Slice 69/155
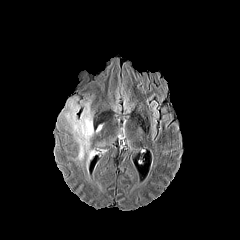
FLAIR magnetic resonance.
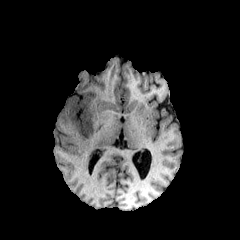
Same slice, T1-weighted magnetic resonance.
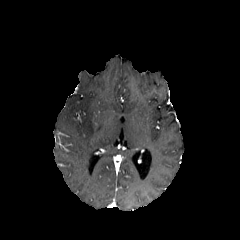
Post-contrast T1-weighted MRI.
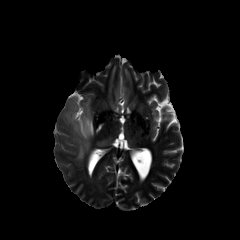
T2-weighted MRI of the same slice.
Edema: bounding box {"x1": 72, "y1": 111, "x2": 94, "y2": 160}, {"x1": 86, "y1": 151, "x2": 93, "y2": 172}.